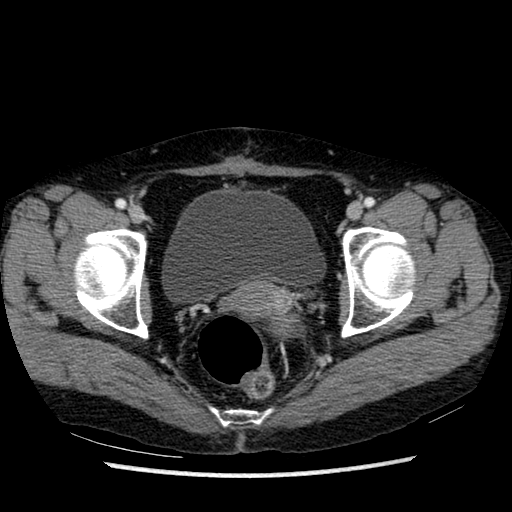
CT image; 512x512 px; Pelvis

urinary bladder: [161, 185, 326, 304]